FLAIR MRI.
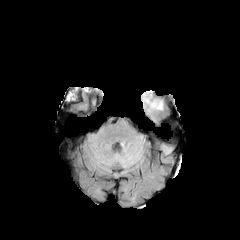
T1-weighted MR image.
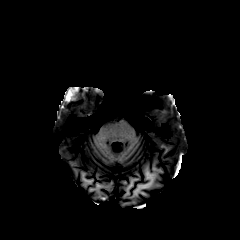
Post-contrast T1-weighted MR.
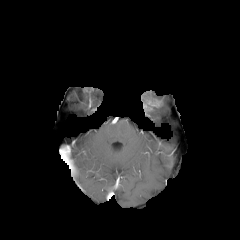
T2-weighted MRI.
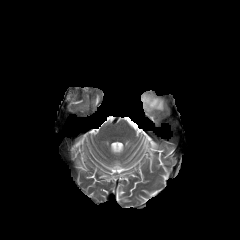
240x240 px.
Annotated regions:
* enhancing tumor: l=141, t=96, r=162, b=111